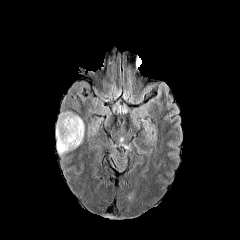
FLAIR MR image.
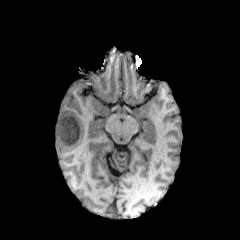
Same slice, T1-weighted magnetic resonance.
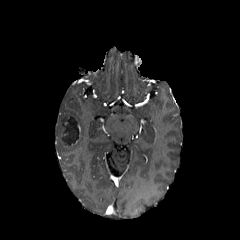
Same slice, post-contrast T1-weighted MR image.
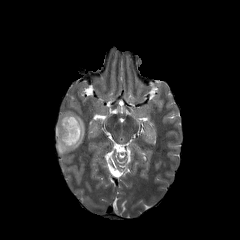
T2-weighted MR.
Head
Edema: bbox(55, 111, 84, 155).
Non-enhancing tumor core: bbox(60, 114, 79, 145).